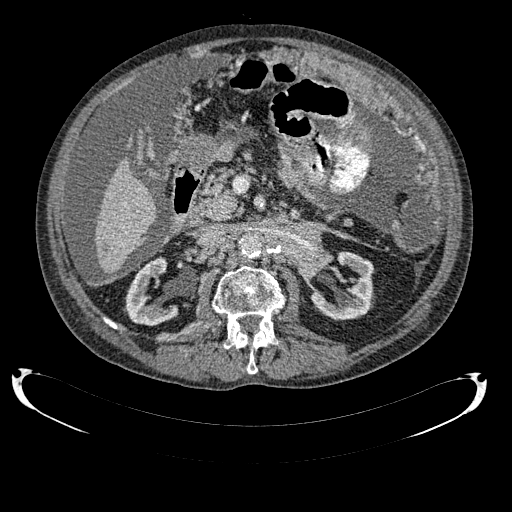
CT | Liver
The liver is at (95, 156, 155, 273). 2 kidney regions are located at (309, 252, 373, 319), (126, 258, 177, 325).